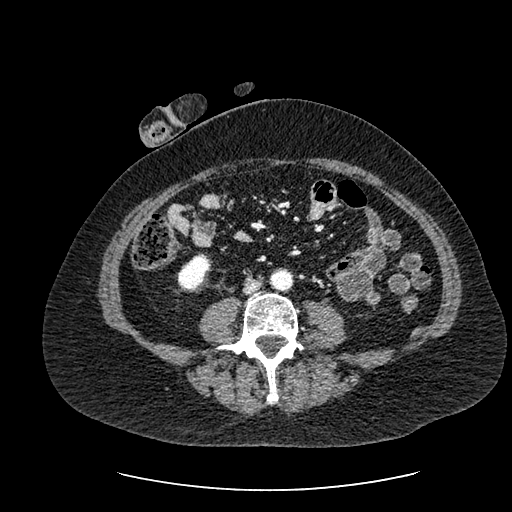 CT, Abdomen
{"kidney": ["x1=178, y1=255, x2=209, y2=289"]}